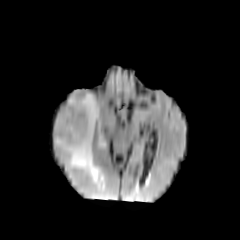
FLAIR MRI.
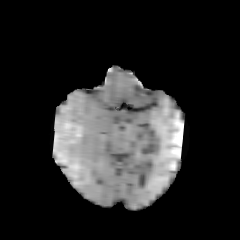
T1-weighted MRI.
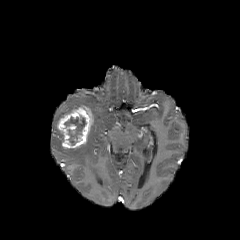
Post-contrast T1-weighted magnetic resonance.
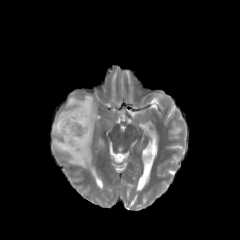
Same slice, T2-weighted magnetic resonance.
Non-enhancing tumor core = rect(64, 115, 86, 144).
Edema = rect(53, 91, 99, 182).
Enhancing tumor = rect(57, 104, 93, 149).